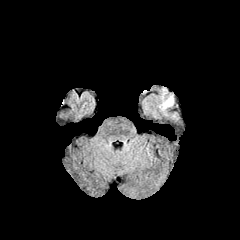
FLAIR magnetic resonance.
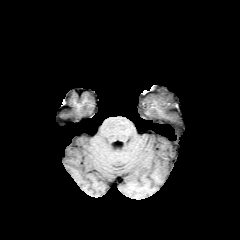
T1-weighted MRI.
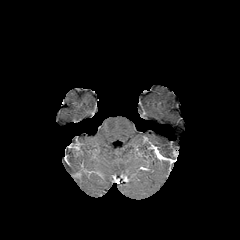
Post-contrast T1-weighted magnetic resonance.
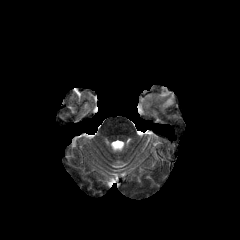
T2-weighted MRI.
Brain. Image size 240x240.
edema: {"x1": 143, "y1": 100, "x2": 152, "y2": 111}, {"x1": 154, "y1": 88, "x2": 174, "y2": 115}